Slice 201/466; Computed tomography

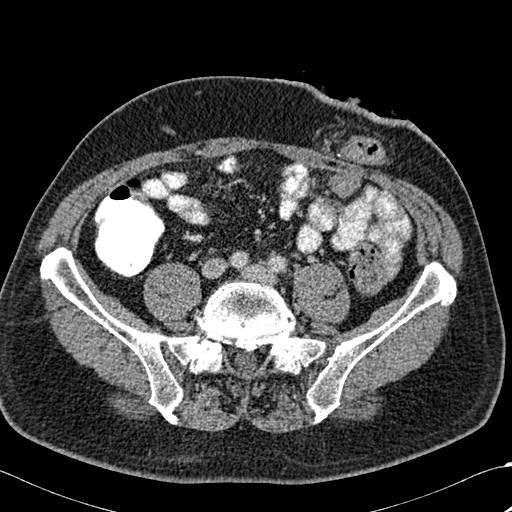 Annotated regions:
* bone: rect(41, 248, 325, 423); rect(307, 262, 455, 422)